Slice 50/155. Brain.
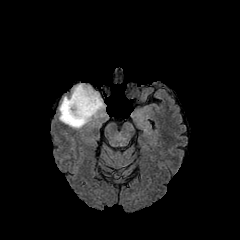
FLAIR MR image.
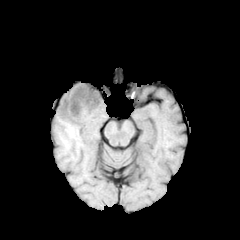
T1-weighted MR image.
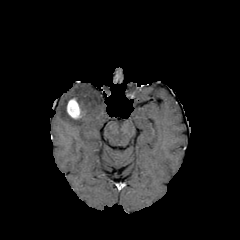
Post-contrast T1-weighted MR.
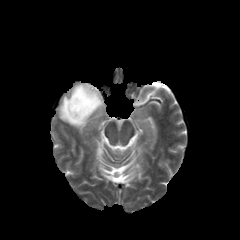
Same slice, T2-weighted magnetic resonance.
edema:
  - x1=59 y1=83 x2=105 y2=131
enhancing_tumor:
  - x1=67 y1=98 x2=85 y2=119